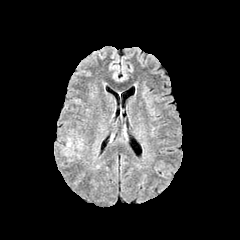
FLAIR MRI.
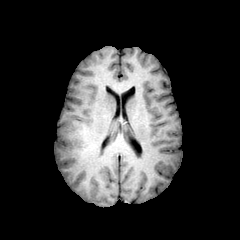
Same slice, T1-weighted MR.
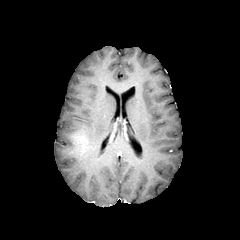
Post-contrast T1-weighted MRI.
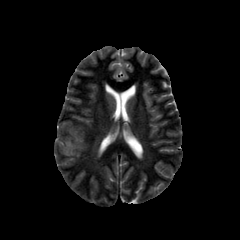
T2-weighted MR image.
enhancing tumor: [74, 135, 83, 151] | edema: [63, 128, 77, 149], [63, 151, 81, 158] | non-enhancing tumor core: [64, 132, 79, 153]